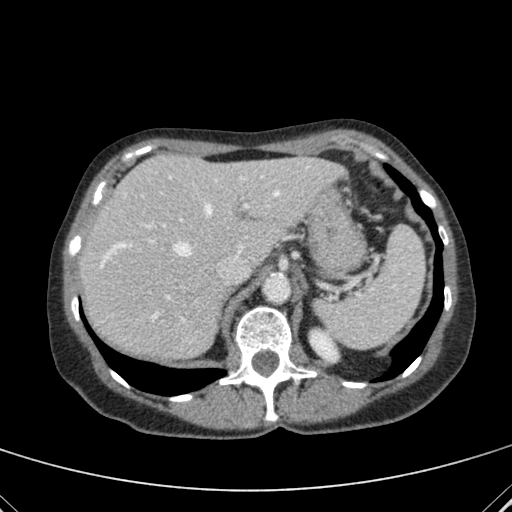
CT scan slice

The kidney is located at left=312, top=331, right=337, bottom=360. The liver lies within left=80, top=155, right=339, bottom=357.